240x240 px | Head | Slice 67/155 | Image width 240 mm
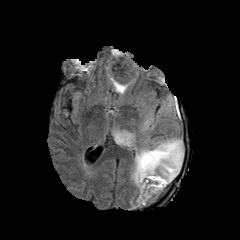
FLAIR MRI.
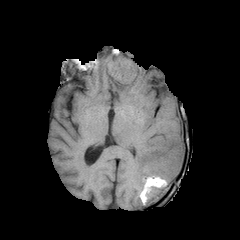
Same slice, T1-weighted magnetic resonance.
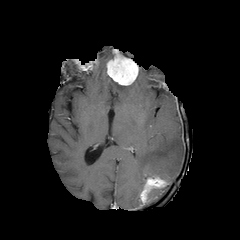
Post-contrast T1-weighted MR image.
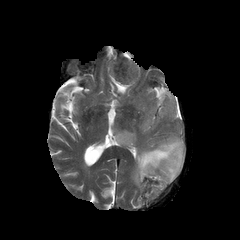
T2-weighted magnetic resonance of the same slice.
<segmentation>
  <enhancing_tumor>107 65 133 85, 140 176 166 201</enhancing_tumor>
  <non-enhancing_tumor_core>107 56 138 82</non-enhancing_tumor_core>
  <edema>148 188 163 197, 132 136 184 191, 109 78 129 93, 118 136 133 146</edema>
</segmentation>